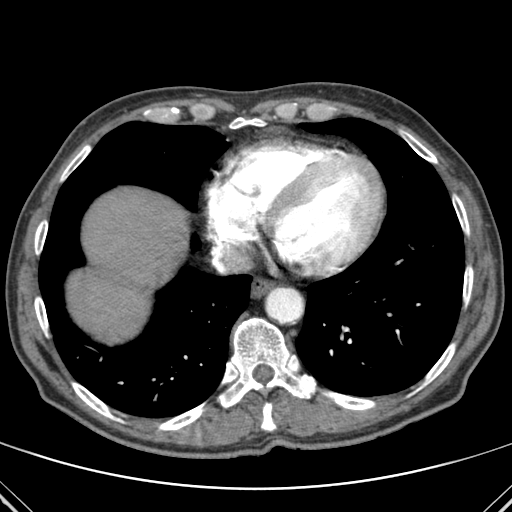 Abdomen, Image size 512x512, Computed tomography

3 lung regions are bounded by [295,118,464,396], [191,235,200,251], [39,121,251,417]. The liver is bounded by [66,187,189,343]. 13 bone regions are located at [61,145,90,180], [229,117,264,128], [158,403,204,430], [405,134,437,163], [218,318,315,407], [72,382,120,421], [421,343,455,387], [261,403,275,430], [34,220,47,254], [34,297,47,334], [453,195,469,233], [463,267,473,303], [322,392,375,410].